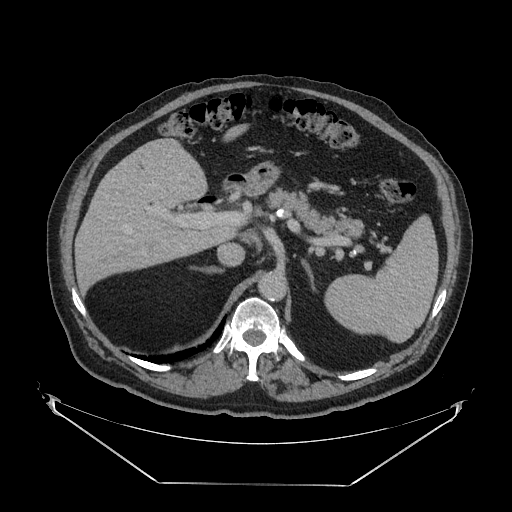 512x512. CT slice. Pancreas — {"x1": 268, "y1": 190, "x2": 362, "y2": 237}.